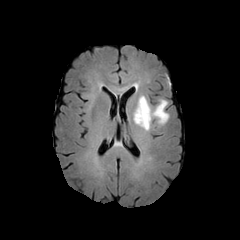
FLAIR MR image.
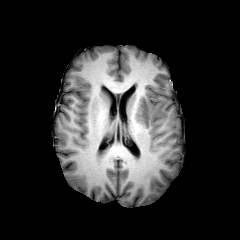
T1-weighted magnetic resonance of the same slice.
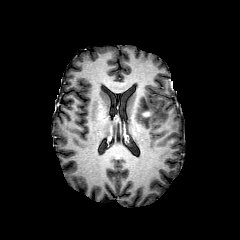
Same slice, post-contrast T1-weighted magnetic resonance.
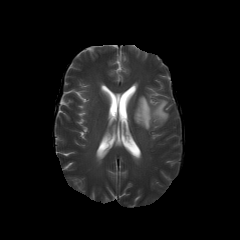
T2-weighted magnetic resonance of the same slice.
240x240
The edema is located at 134:95:169:132.